FLAIR MRI.
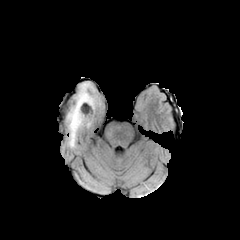
T1-weighted MRI.
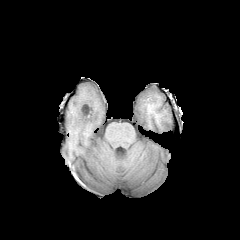
Post-contrast T1-weighted MR.
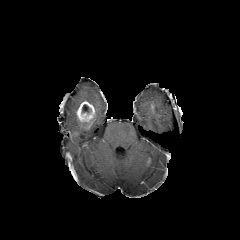
T2-weighted MR.
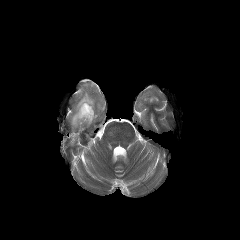
Image size 240x240.
enhancing tumor: 76 100 94 122 | non-enhancing tumor core: 82 104 91 115 | edema: 66 83 97 147